FLAIR MR image.
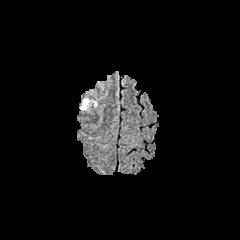
T1-weighted MR image.
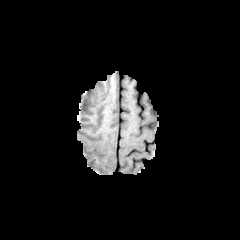
Post-contrast T1-weighted magnetic resonance.
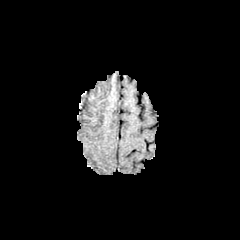
T2-weighted MR.
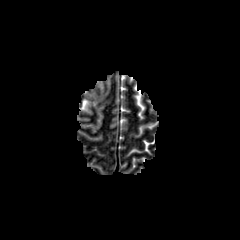
Brain.
edema:
  - [81, 99, 97, 110]